Slice 45/105; 512x512; Field of view 416x416 mm; CT 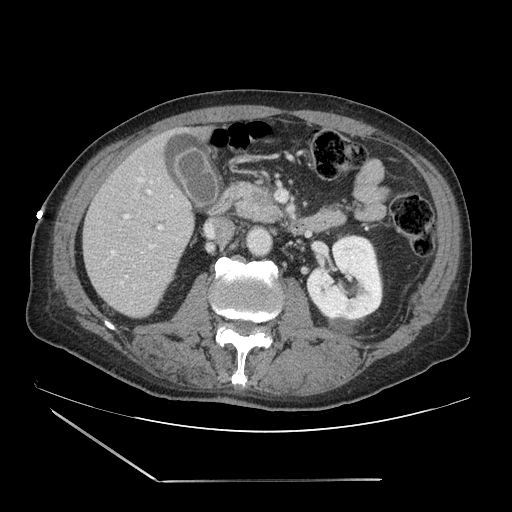 The pancreas is at bbox=[237, 184, 280, 222]. The pancreatic tumor is bounded by bbox=[250, 188, 271, 203].